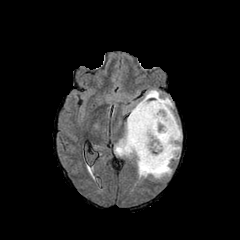
FLAIR MR image.
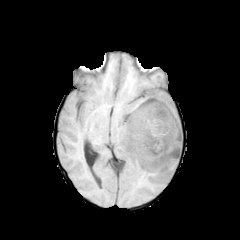
T1-weighted MR image of the same slice.
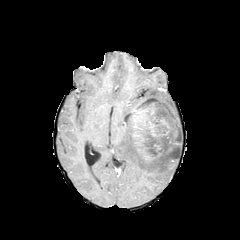
Same slice, post-contrast T1-weighted MRI.
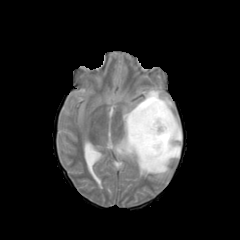
Same slice, T2-weighted magnetic resonance.
240x240 px | Brain
non-enhancing_tumor_core:
  - box=[128, 96, 179, 161]
edema:
  - box=[114, 89, 182, 178]
enhancing_tumor:
  - box=[132, 108, 155, 143]
  - box=[161, 118, 170, 128]